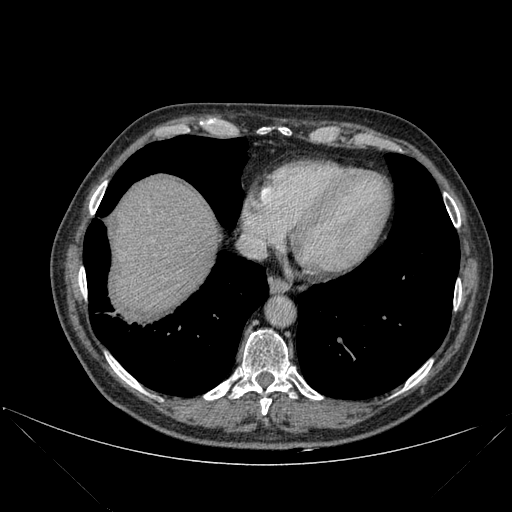 CT image | Liver

Annotated regions:
• bone: box=[78, 267, 86, 297]; box=[204, 330, 322, 399]; box=[260, 398, 271, 414]; box=[402, 360, 432, 390]; box=[444, 192, 460, 227]; box=[89, 181, 106, 214]; box=[454, 279, 461, 309]; box=[106, 355, 144, 392]
• lung: box=[297, 153, 459, 399]; box=[83, 135, 268, 396]
• liver: box=[108, 180, 222, 317]